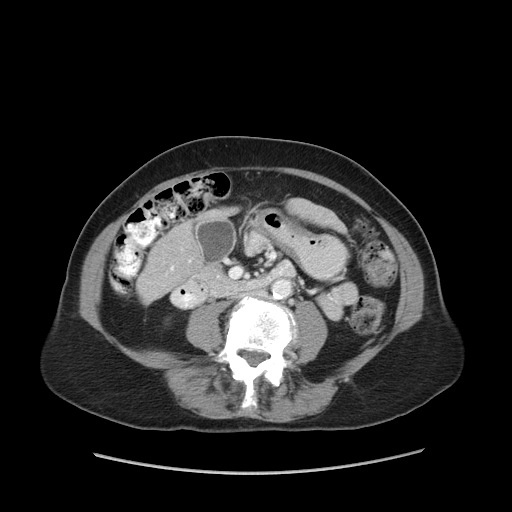
Abdomen. 512x512 px. CT scan slice. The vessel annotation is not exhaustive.
Hepatic vessel: (171,267,172,269), (189,260,190,261).